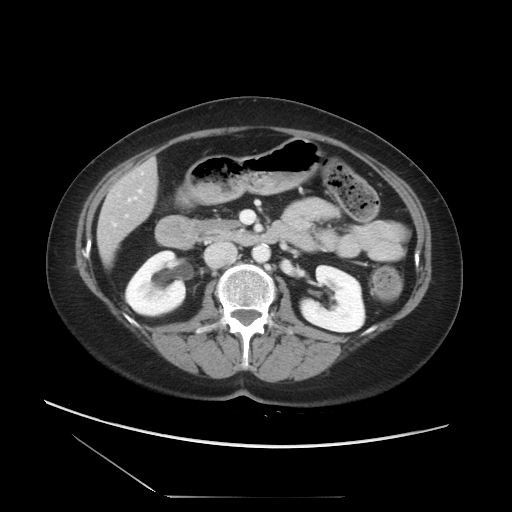
512x512 px; Computed tomography

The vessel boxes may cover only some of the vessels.
Hepatic vessel: [112, 222, 116, 226], [141, 172, 143, 174], [138, 190, 141, 193], [128, 197, 136, 201].